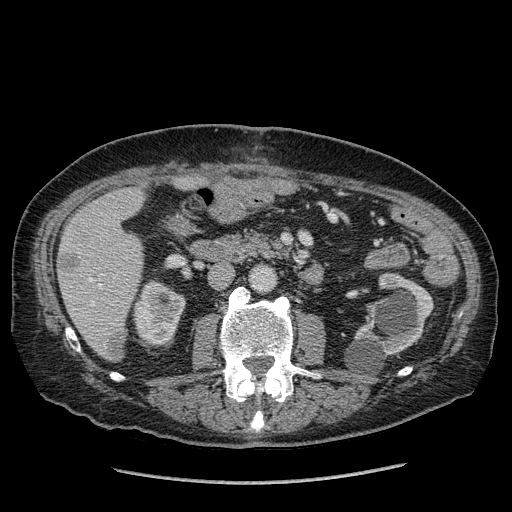 CT image

Kidney = 355, 273, 433, 354; 134, 282, 184, 344.
Liver = 58, 181, 146, 361; 175, 177, 208, 190.
Liver lesion = 108, 331, 124, 361; 57, 253, 79, 269.